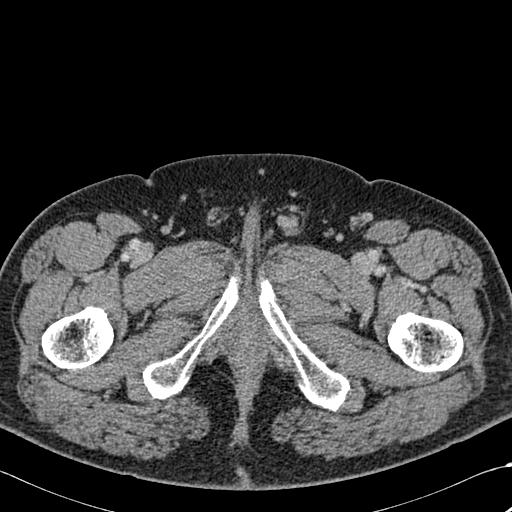
CT slice.

<segmentation>
  <bone>rect(42, 306, 113, 369); rect(259, 280, 349, 410); rect(143, 277, 237, 398); rect(388, 312, 462, 372)</bone>
</segmentation>